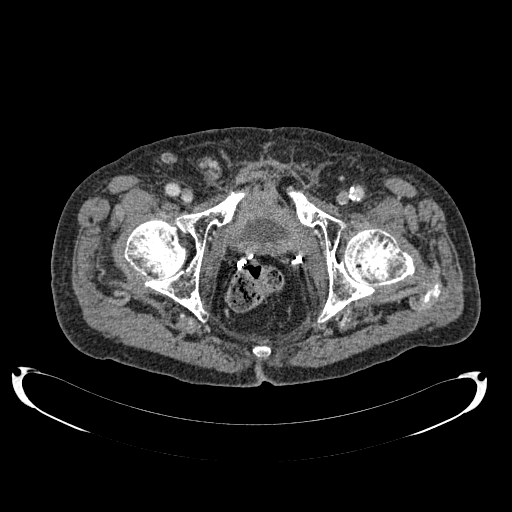

CT image. Pelvis.

<segmentation>
  <urinary_bladder>[242, 219, 286, 243]</urinary_bladder>
</segmentation>